FLAIR MRI.
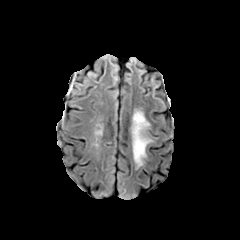
T1-weighted MRI.
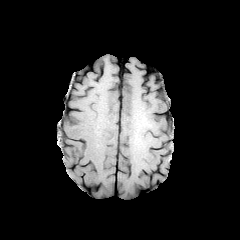
Post-contrast T1-weighted MRI.
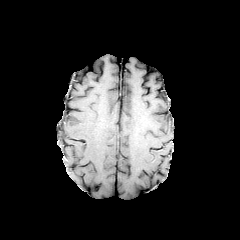
T2-weighted MR.
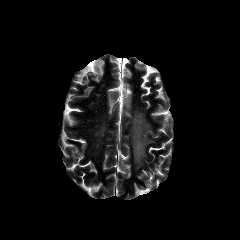
240x240 px | Brain
The edema appears at 132,112,151,166.